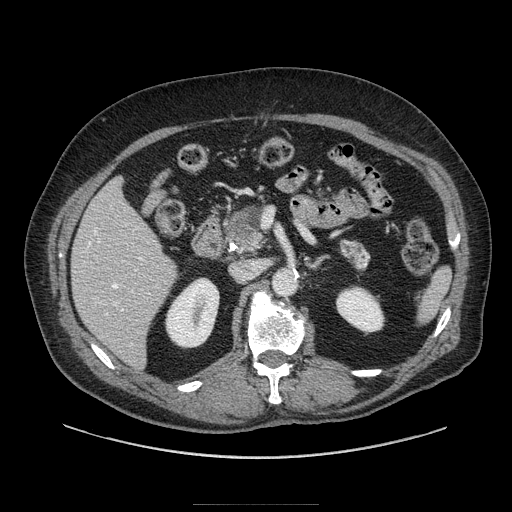

Image size 512x512, Computed tomography
pancreas: <box>230,208,262,251</box>, <box>339,240,369,268</box> | pancreatic tumor: <box>227,211,250,238</box>